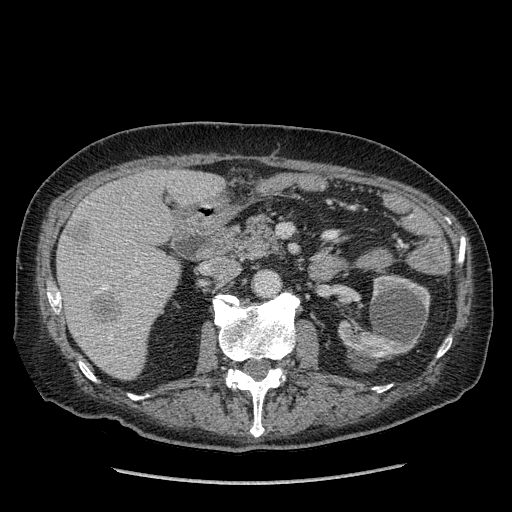

CT scan slice.

2 kidney regions are bounded by [372, 275, 429, 311], [338, 321, 417, 358]. 2 focal liver lesion regions appear at [90, 291, 121, 323], [68, 220, 89, 242]. The liver appears at [57, 170, 224, 380].